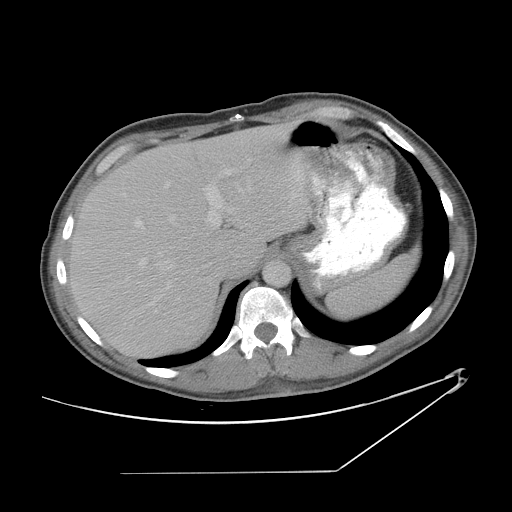
Abdomen, Computed tomography, Image size 512x512
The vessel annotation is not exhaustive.
10 hepatic vessel regions appear at [207,187,222,227], [228,209,234,212], [167,283,170,288], [136,220,142,228], [219,169,236,175], [158,263,172,269], [140,258,146,265], [165,183,169,187], [168,214,176,224], [239,189,243,192].